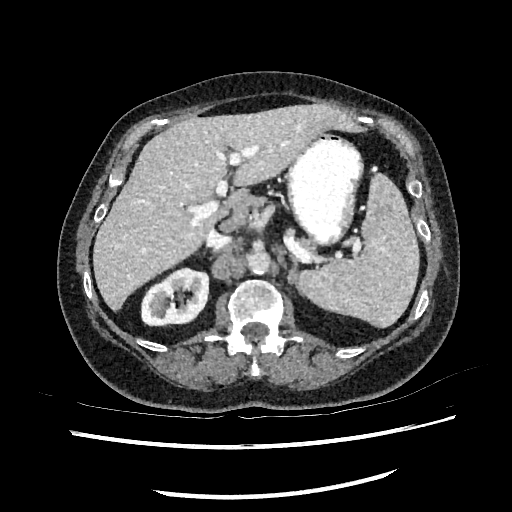

Computed tomography. Liver — (93, 102, 366, 311).
Kidney — (142, 269, 208, 324).